512x512 px | CT image | Image width 357 mm 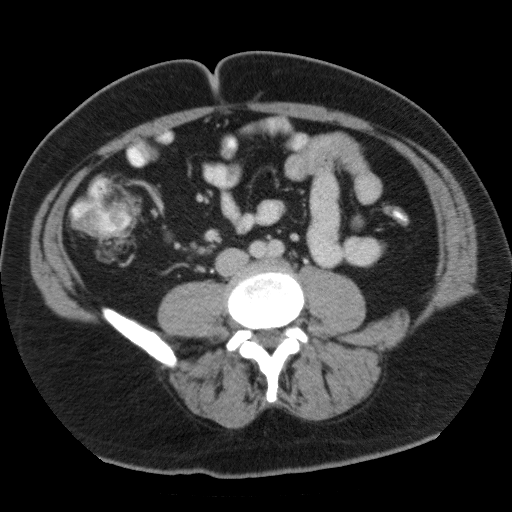
{"colon_tumor": ["<bbox>72, 208, 99, 235</bbox>", "<bbox>100, 200, 124, 225</bbox>"]}